Field of view 400x400 mm; MR image
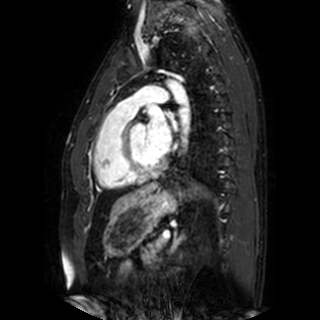

left atrium: (left=145, top=108, right=171, bottom=154), (left=166, top=110, right=179, bottom=130)